FLAIR MR.
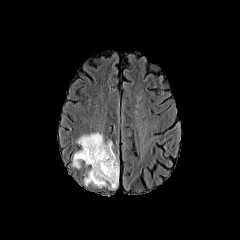
T1-weighted magnetic resonance.
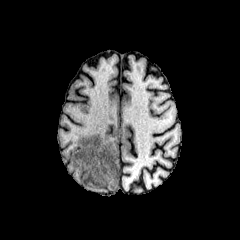
Post-contrast T1-weighted MR.
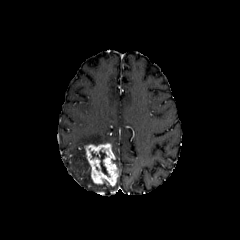
T2-weighted magnetic resonance.
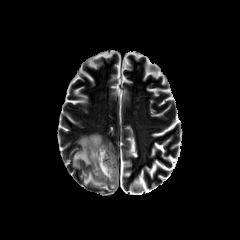
240x240 px; Brain
• non-enhancing tumor core: (x1=91, y1=150, x2=107, y2=175)
• enhancing tumor: (x1=84, y1=142, x2=118, y2=185)
• edema: (x1=84, y1=173, x2=105, y2=188), (x1=108, y1=177, x2=119, y2=189), (x1=72, y1=133, x2=103, y2=168)